FLAIR MR image.
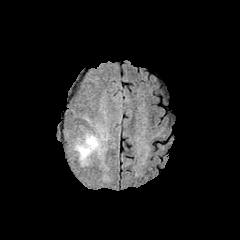
T1-weighted magnetic resonance.
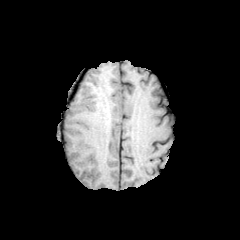
Post-contrast T1-weighted MRI.
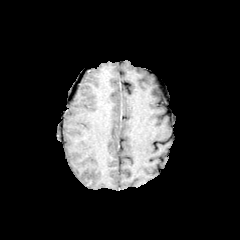
T2-weighted MRI.
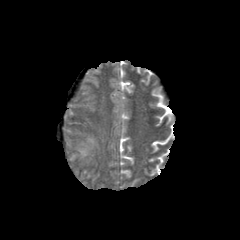
Brain
The edema is at 76, 135, 98, 159.